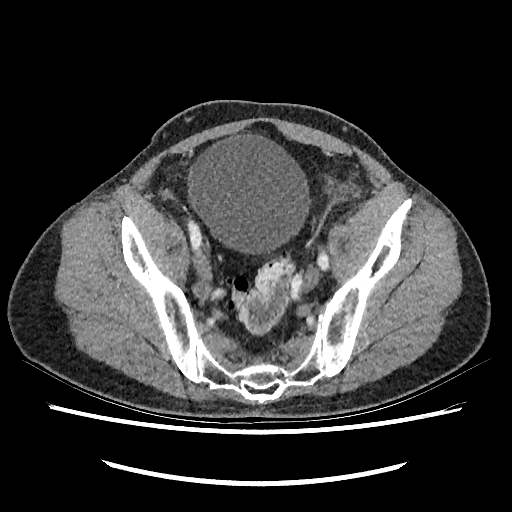
Image size 512x512; Lower abdomen; CT slice
{
  "urinary_bladder": [
    "187,131,311,254"
  ]
}